Slice 71 of 155 | Image size 240x240 | Head
FLAIR MR image.
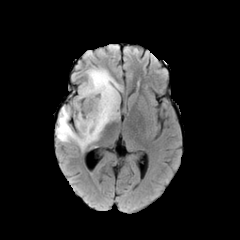
T1-weighted MR.
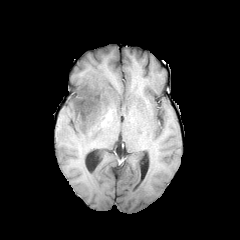
Post-contrast T1-weighted MR.
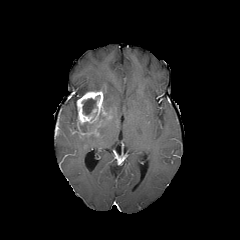
T2-weighted MR image.
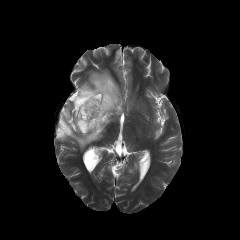
Edema — box(56, 66, 120, 150).
Non-enhancing tumor core — box(80, 124, 95, 132); box(74, 87, 101, 127); box(82, 98, 96, 114); box(99, 86, 109, 125).
Enhancing tumor — box(76, 89, 106, 131); box(80, 128, 98, 136).